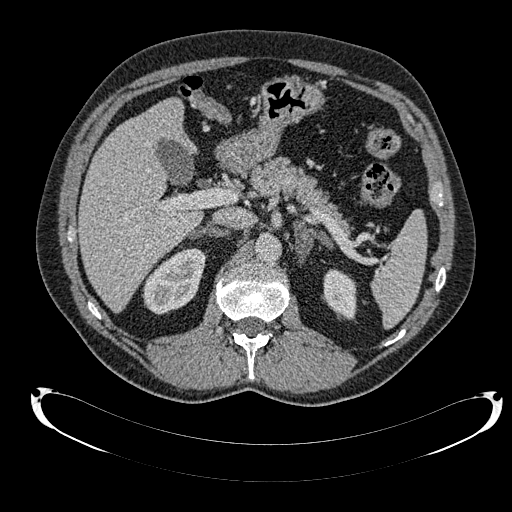 Image size 512x512 | Liver | CT
kidney: bbox(324, 270, 355, 317); bbox(144, 249, 204, 313) | liver: bbox(79, 99, 201, 311)